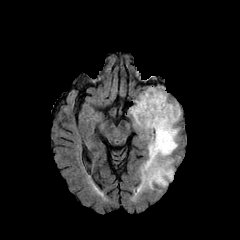
FLAIR MR.
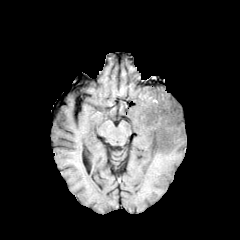
T1-weighted MRI of the same slice.
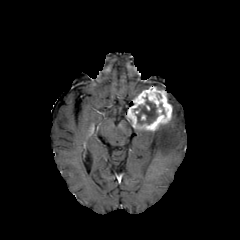
Same slice, post-contrast T1-weighted magnetic resonance.
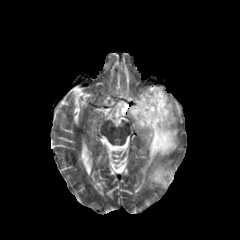
T2-weighted magnetic resonance of the same slice.
Image size 240x240.
Enhancing tumor = box=[127, 86, 174, 132].
Edema = box=[141, 101, 181, 185].
Non-enhancing tumor core = box=[136, 97, 156, 123].